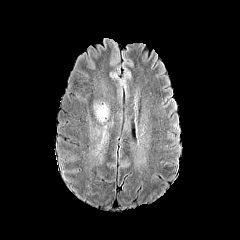
FLAIR magnetic resonance.
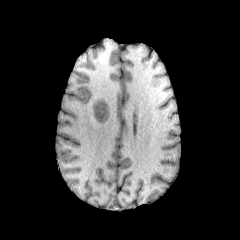
T1-weighted MR image.
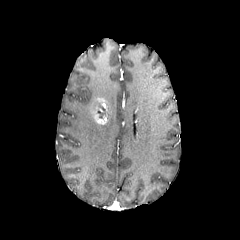
Post-contrast T1-weighted MR.
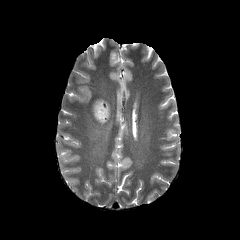
Same slice, T2-weighted MR image.
Head
Non-enhancing tumor core — rect(96, 103, 109, 118).
Enhancing tumor — rect(91, 98, 108, 124).